Slice 28 of 37. Medial temporal lobe. MR.

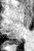
Posterior hippocampus — <bbox>10, 40, 20, 45</bbox>.